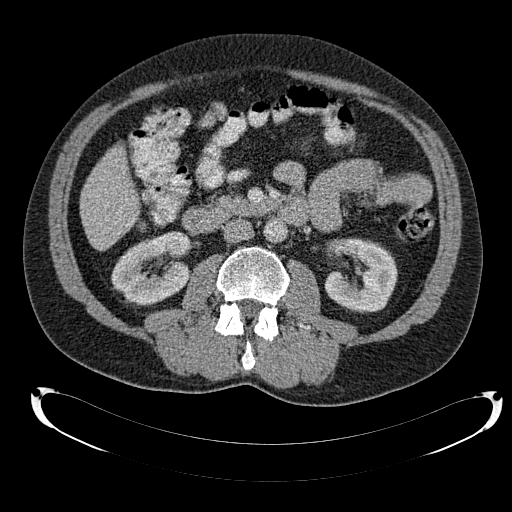
CT image; 512x512
The liver is bounded by [x1=81, y1=146, x2=139, y2=250]. 2 kidney regions are located at [x1=112, y1=233, x2=188, y2=304], [x1=325, y1=239, x2=396, y2=311].